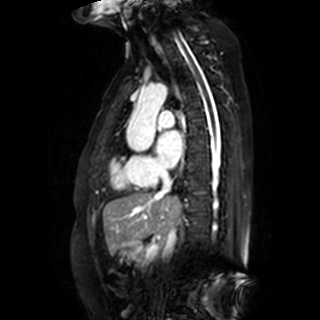 MR. Cardiac.

Annotated regions:
• left atrium: box=[155, 131, 182, 168]